Slice index 557. Computed tomography. 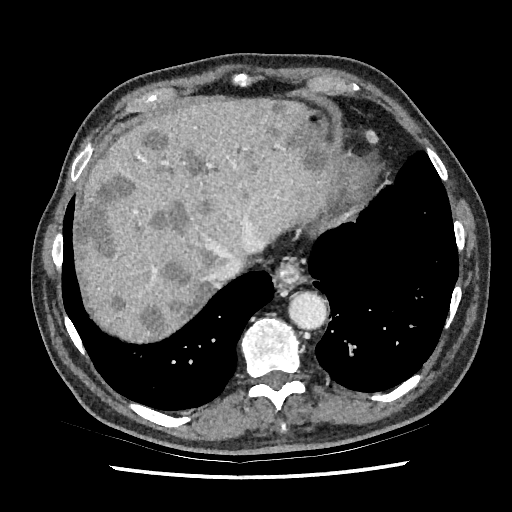

The liver is bounded by [74, 101, 332, 342]. The principal 15 liver lesion regions (of 17) are bounded by [112, 295, 126, 310], [157, 260, 213, 318], [184, 149, 219, 178], [253, 102, 263, 113], [140, 305, 169, 336], [76, 174, 137, 257], [237, 151, 258, 169], [199, 250, 225, 265], [148, 198, 194, 237], [132, 219, 143, 236], [286, 121, 330, 170], [198, 198, 213, 215], [271, 102, 286, 115], [152, 154, 176, 178], [141, 130, 167, 152].